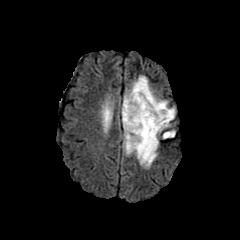
FLAIR MR.
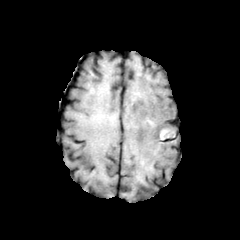
Same slice, T1-weighted MR.
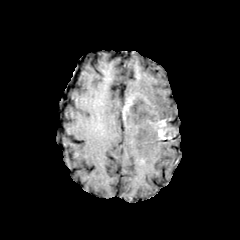
Post-contrast T1-weighted MRI.
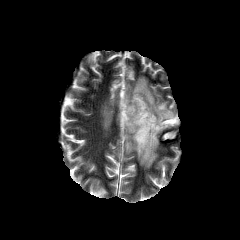
T2-weighted MR image.
Image size 240x240
- non-enhancing tumor core: [x1=121, y1=93, x2=156, y2=134]
- edema: [x1=104, y1=110, x2=109, y2=127], [x1=123, y1=118, x2=163, y2=166], [x1=166, y1=120, x2=175, y2=133], [x1=122, y1=75, x2=175, y2=119]
- enhancing tumor: [x1=156, y1=120, x2=167, y2=135], [x1=122, y1=98, x2=131, y2=114]